Field of view 240x240 mm, Brain
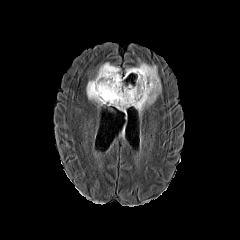
FLAIR magnetic resonance.
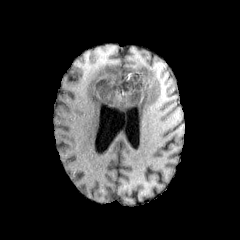
T1-weighted MR of the same slice.
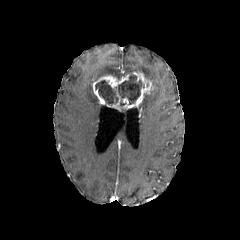
Post-contrast T1-weighted MR.
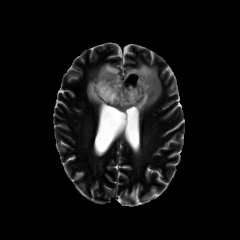
Same slice, T2-weighted MRI.
enhancing_tumor:
  - {"x1": 112, "y1": 96, "x2": 135, "y2": 111}
  - {"x1": 132, "y1": 71, "x2": 157, "y2": 104}
  - {"x1": 92, "y1": 74, "x2": 129, "y2": 103}
non-enhancing_tumor_core:
  - {"x1": 117, "y1": 73, "x2": 141, "y2": 104}
  - {"x1": 95, "y1": 80, "x2": 118, "y2": 104}
edema:
  - {"x1": 125, "y1": 60, "x2": 162, "y2": 117}
  - {"x1": 87, "y1": 80, "x2": 99, "y2": 108}
  - {"x1": 92, "y1": 62, "x2": 122, "y2": 80}